FLAIR MR image.
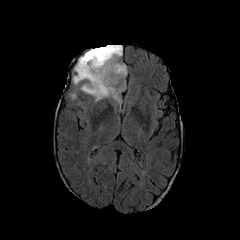
T1-weighted MR.
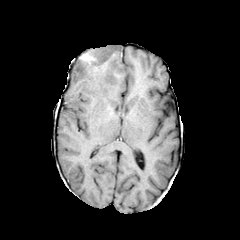
Post-contrast T1-weighted magnetic resonance.
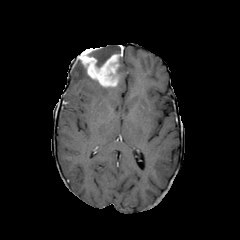
T2-weighted MR.
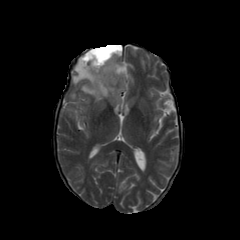
Brain
2 non-enhancing tumor core regions appear at 90,45,121,67; 77,60,89,77. The enhancing tumor lies within 78,46,123,87. The edema is bounded by 71,60,127,103.